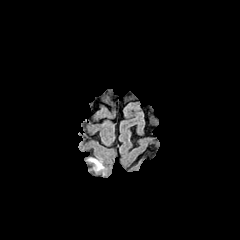
FLAIR MR image.
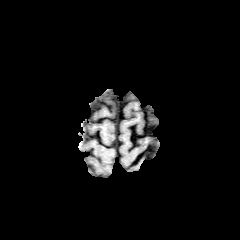
T1-weighted MR of the same slice.
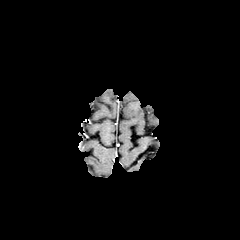
Same slice, post-contrast T1-weighted MR image.
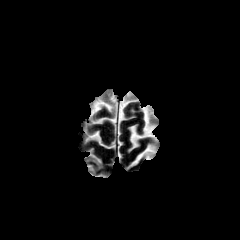
T2-weighted MR of the same slice.
Brain. 240x240 px.
Findings:
- edema: left=88, top=158, right=104, bottom=170